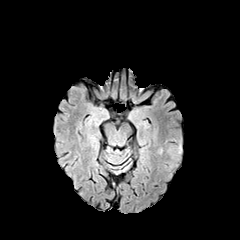
FLAIR MRI.
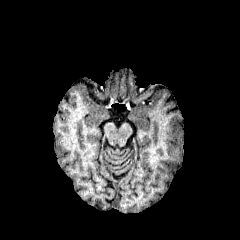
T1-weighted MR.
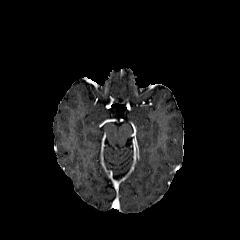
Post-contrast T1-weighted MR image of the same slice.
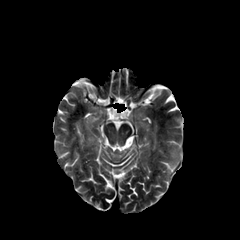
T2-weighted MR image of the same slice.
Brain
<segmentation>
  <edema>(left=167, top=146, right=182, bottom=153)</edema>
</segmentation>